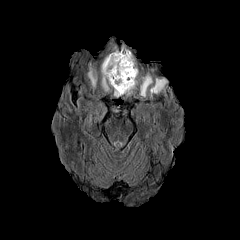
FLAIR magnetic resonance.
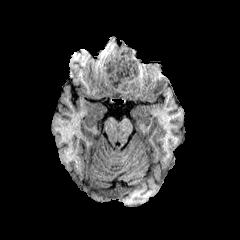
T1-weighted MRI of the same slice.
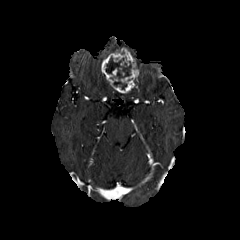
Same slice, post-contrast T1-weighted magnetic resonance.
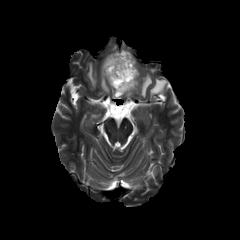
T2-weighted MRI.
240x240 px; Brain
enhancing_tumor:
  - <bbox>101, 47, 139, 95</bbox>
edema:
  - <bbox>102, 76, 108, 91</bbox>
  - <bbox>140, 75, 152, 96</bbox>
  - <bbox>150, 79, 167, 98</bbox>
  - <bbox>87, 63, 96, 89</bbox>
non-enhancing_tumor_core:
  - <bbox>105, 57, 131, 78</bbox>
  - <bbox>113, 81, 126, 89</bbox>